FLAIR MRI.
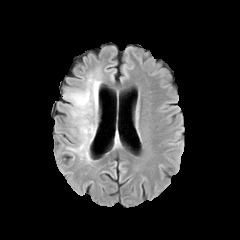
T1-weighted magnetic resonance.
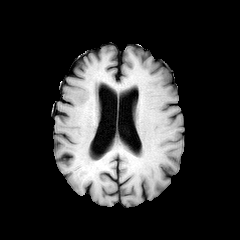
Post-contrast T1-weighted MR image.
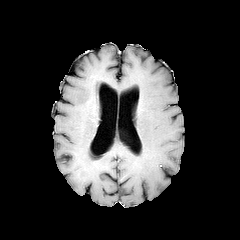
T2-weighted MR.
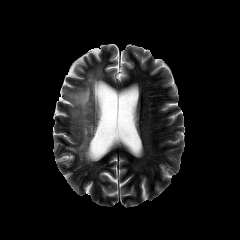
The edema is at bbox=[66, 72, 103, 163].